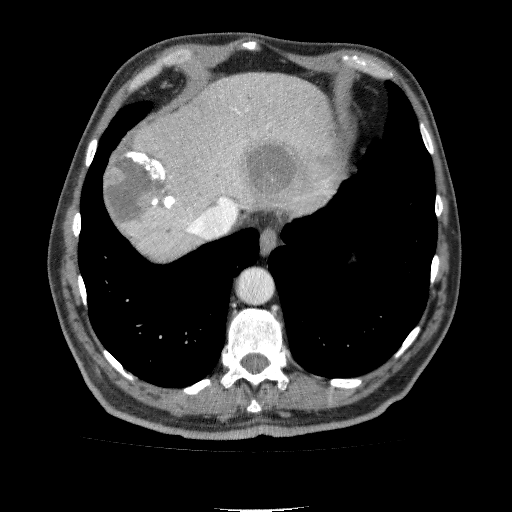

CT scan slice | Liver | Image size 512x512
Liver: bounding box 120,74,344,263.
Focal liver lesion: bounding box 104,144,179,230; 238,138,333,203.